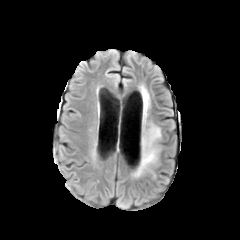
FLAIR magnetic resonance.
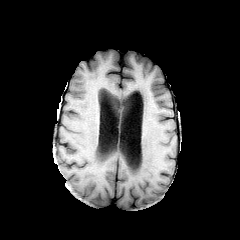
Same slice, T1-weighted MR.
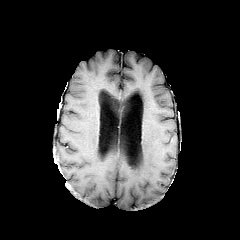
Same slice, post-contrast T1-weighted MR.
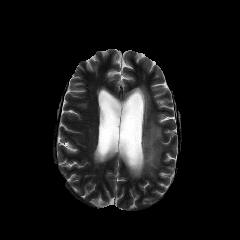
T2-weighted magnetic resonance.
Image size 240x240
edema:
  - bbox=[133, 86, 161, 177]